Abdomen. Computed tomography. 512x512 px. 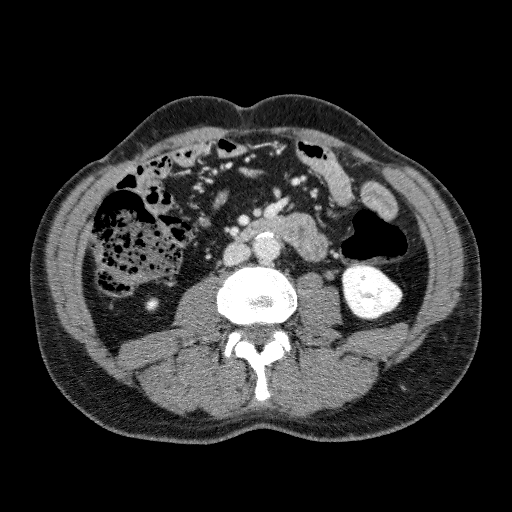
Kidney: bounding box {"x1": 343, "y1": 266, "x2": 401, "y2": 317}.